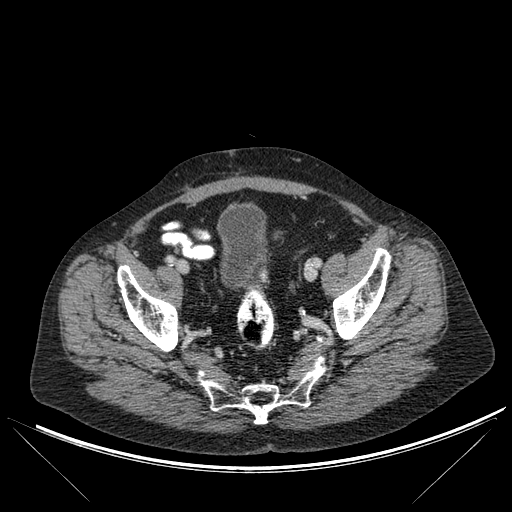
CT slice
urinary_bladder:
  - {"x1": 216, "y1": 204, "x2": 270, "y2": 289}
bone:
  - {"x1": 198, "y1": 356, "x2": 325, "y2": 423}
  - {"x1": 333, "y1": 248, "x2": 390, "y2": 339}
  - {"x1": 117, "y1": 265, "x2": 177, "y2": 351}